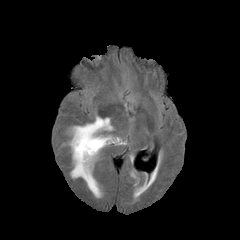
FLAIR MR.
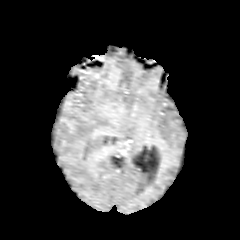
T1-weighted MRI of the same slice.
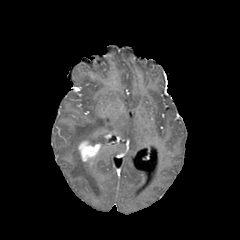
Post-contrast T1-weighted magnetic resonance.
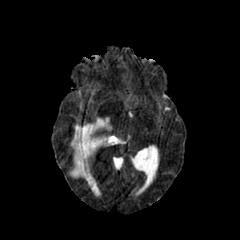
T2-weighted MRI.
Brain | 240x240 px
Edema = (left=70, top=116, right=112, bottom=197).
Enhancing tumor = (left=75, top=138, right=105, bottom=168).